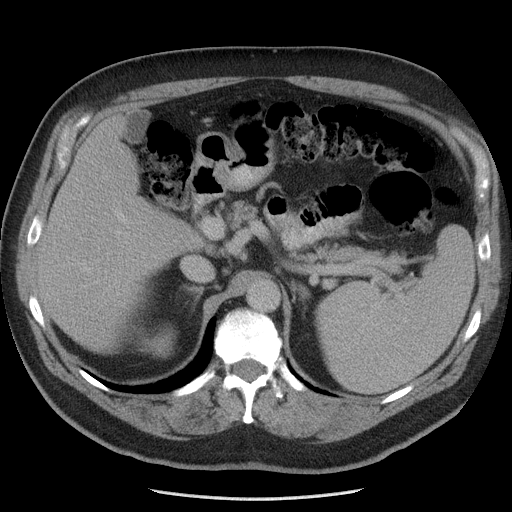
Computed tomography
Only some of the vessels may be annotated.
Hepatic vessel = region(116, 212, 125, 222); region(152, 255, 154, 256); region(92, 216, 93, 219); region(115, 231, 120, 234).